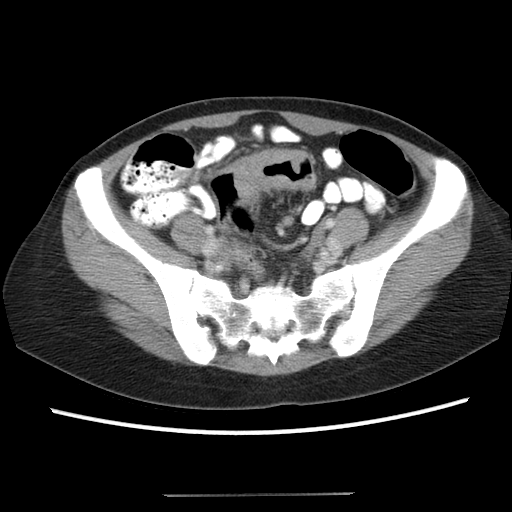

CT | 512x512
colon_tumor:
  - <bbox>225, 149, 315, 205</bbox>